CT | Slice 100 of 147
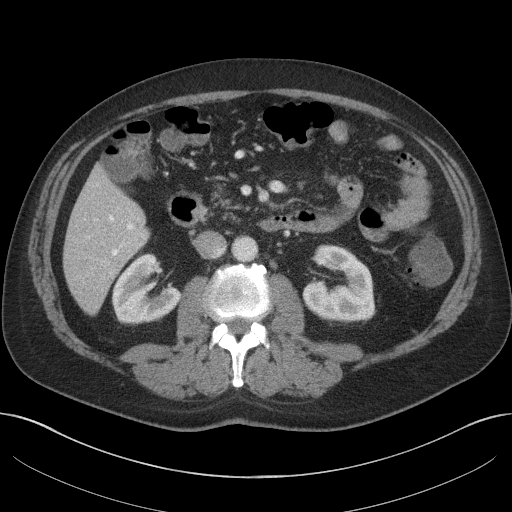

Kidney: bounding box x1=113 y1=255 x2=179 y2=322, x1=304 y1=246 x2=373 y2=319.
Liver: bounding box x1=62 y1=166 x2=150 y2=312.